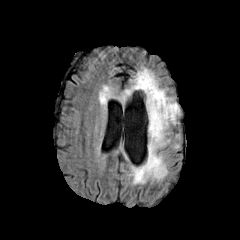
FLAIR magnetic resonance.
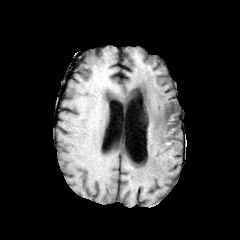
T1-weighted MR.
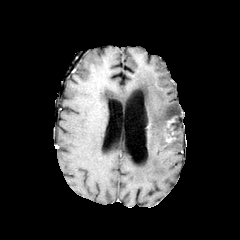
Post-contrast T1-weighted magnetic resonance.
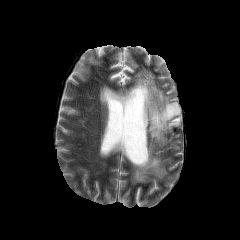
T2-weighted MRI.
edema:
  - (left=99, top=68, right=181, bottom=183)
non-enhancing_tumor_core:
  - (left=166, top=106, right=175, bottom=115)